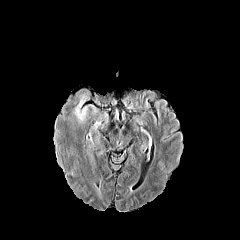
FLAIR magnetic resonance.
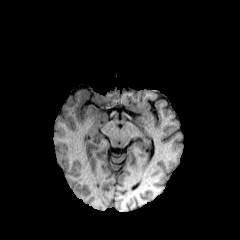
T1-weighted magnetic resonance of the same slice.
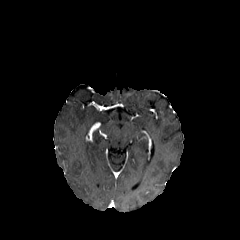
Post-contrast T1-weighted magnetic resonance.
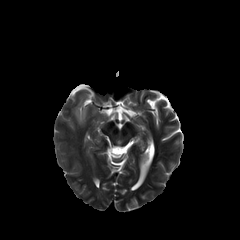
Same slice, T2-weighted MRI.
240x240 px, Head
Annotated regions:
* edema: x1=76, y1=100, x2=87, y2=119